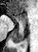 MRI
anterior_hippocampus:
  - <box>9,13,26,22</box>
posterior_hippocampus:
  - <box>11,23,25,42</box>